Liver, 512x512, CT
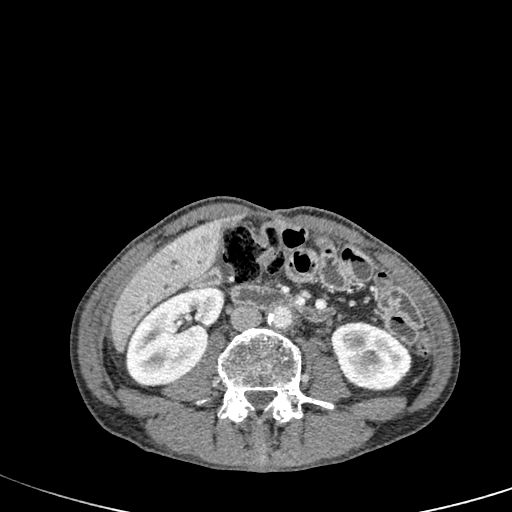

* kidney: x1=127 y1=288 x2=223 y2=384, x1=332 y1=323 x2=410 y2=389
* liver: x1=112 y1=219 x2=224 y2=352
* focal liver lesion: x1=224 y1=215 x2=240 y2=224